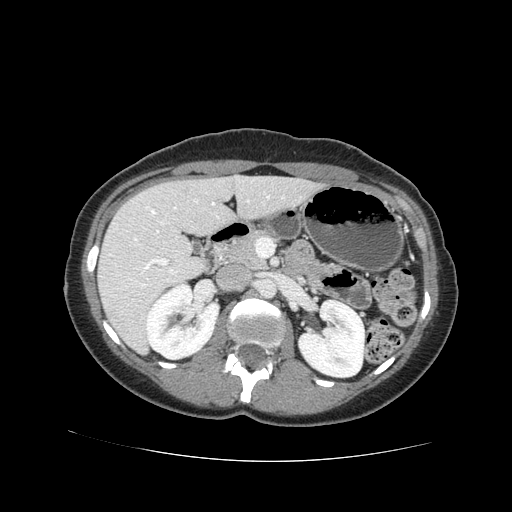

CT scan slice, Abdomen
The pancreas is at region(218, 228, 270, 269).